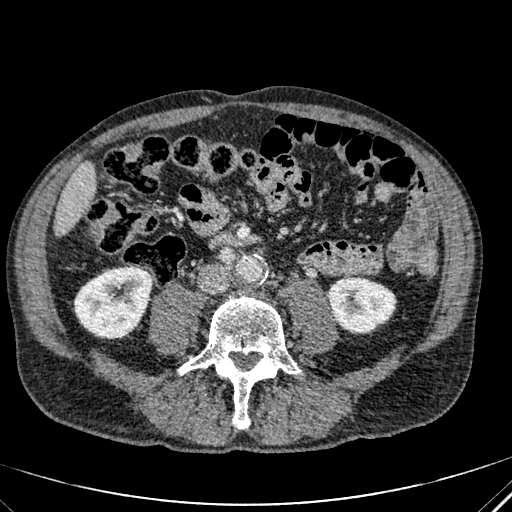

CT image, 512x512
The liver is bounded by l=54, t=163, r=95, b=235. 2 kidney regions are located at l=75, t=267, r=151, b=337; l=329, t=278, r=394, b=331.